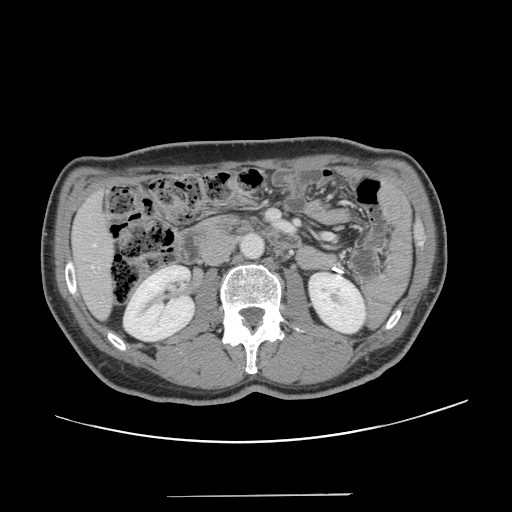 CT slice. Abdomen. 512x512.

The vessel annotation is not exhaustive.
hepatic vessel: [x1=93, y1=243, x2=95, y2=246], [x1=91, y1=266, x2=92, y2=268]